Slice 84/155, Head
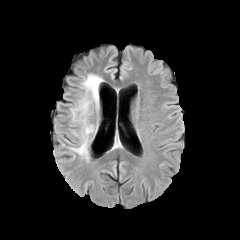
FLAIR MR.
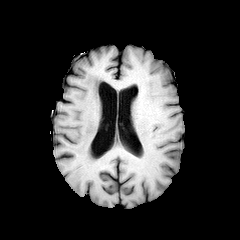
Same slice, T1-weighted MR.
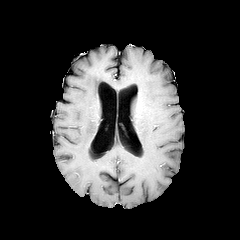
Post-contrast T1-weighted magnetic resonance.
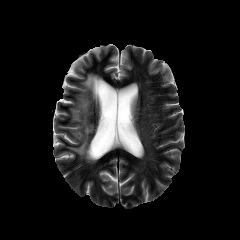
Same slice, T2-weighted MRI.
The edema is at rect(70, 73, 103, 159).